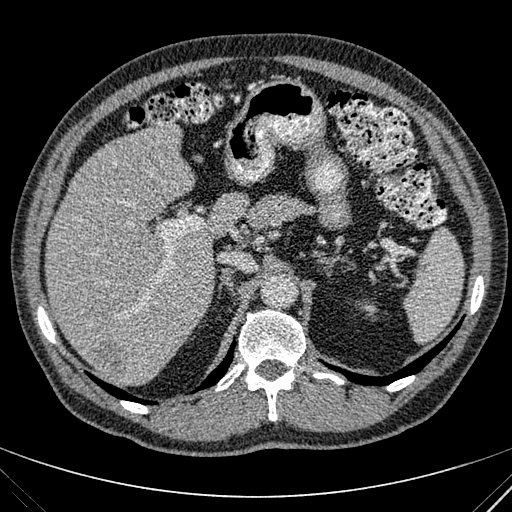
CT image | Liver
<segmentation>
  <focal_liver_lesion>(83, 332, 125, 377)</focal_liver_lesion>
  <liver>(47, 124, 246, 384)</liver>
  <kidney>(364, 305, 375, 311)</kidney>
</segmentation>